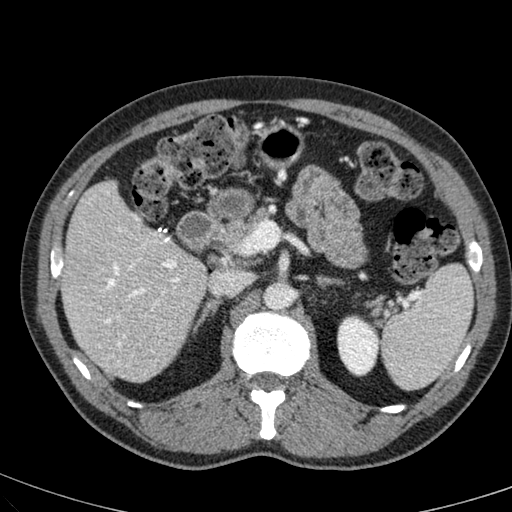
Abdomen | 512x512 px | Computed tomography
{"kidney": ["<bbox>339, 318, 377, 373</bbox>"], "liver": ["<bbox>62, 182, 206, 379</bbox>"]}